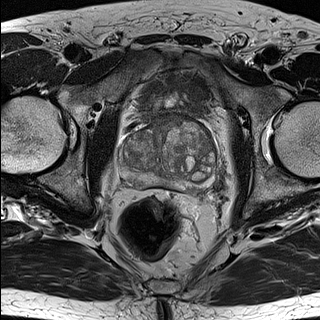
T2-weighted magnetic resonance.
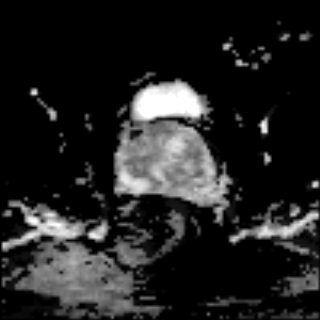
ADC MR image.
Prostate
Prostate peripheral zone: 121 152 214 191.
Prostate transition zone: 122 121 214 183.